Field of view 240x240 mm | Head | Slice 91/155
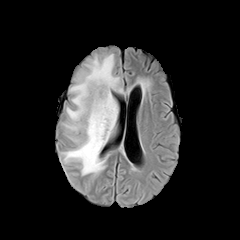
FLAIR magnetic resonance.
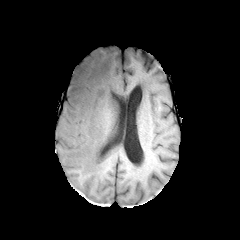
T1-weighted MRI.
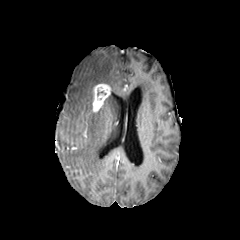
Same slice, post-contrast T1-weighted magnetic resonance.
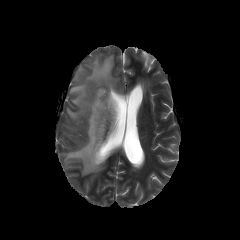
T2-weighted MR image.
enhancing tumor: (x1=92, y1=83, x2=110, y2=112) | edema: (x1=63, y1=54, x2=118, y2=175)